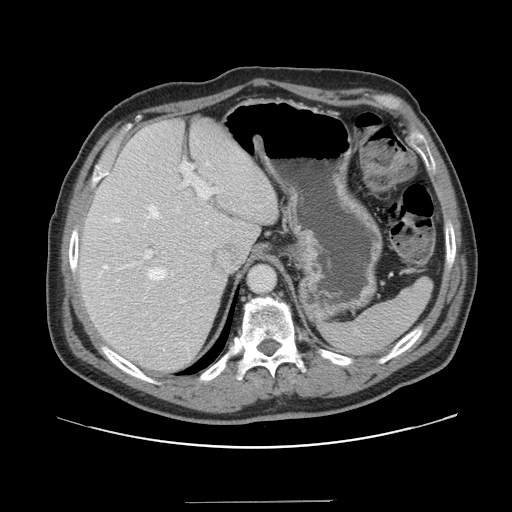
Image size 512x512. Computed tomography.

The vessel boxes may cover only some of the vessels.
{
  "hepatic_vessel": [
    "box=[178, 162, 218, 199]",
    "box=[180, 300, 183, 302]",
    "box=[103, 265, 107, 268]",
    "box=[206, 163, 208, 164]",
    "box=[148, 268, 165, 279]",
    "box=[144, 250, 152, 258]",
    "box=[112, 217, 120, 221]",
    "box=[205, 222, 207, 223]",
    "box=[147, 205, 158, 218]"
  ]
}